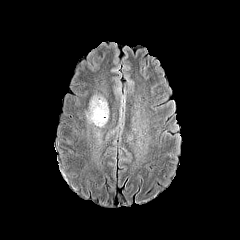
FLAIR MR image.
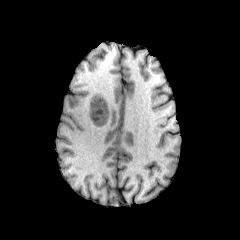
T1-weighted MRI.
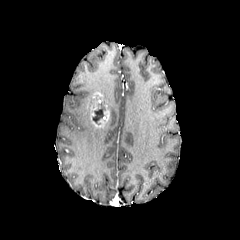
Post-contrast T1-weighted magnetic resonance.
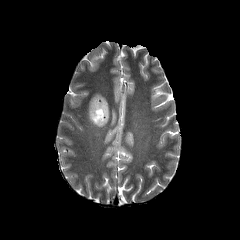
Same slice, T2-weighted MRI.
Head
The non-enhancing tumor core is at 92 97 108 124. The enhancing tumor appears at 89 104 109 127.